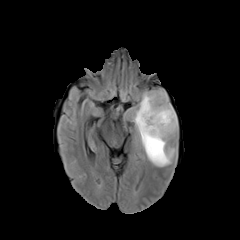
FLAIR MRI.
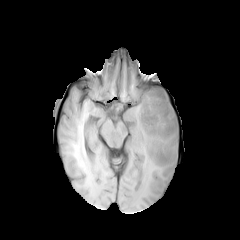
Same slice, T1-weighted MR.
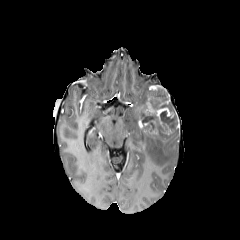
Post-contrast T1-weighted MR.
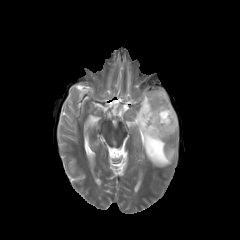
T2-weighted magnetic resonance.
Head
enhancing tumor: l=149, t=85, r=165, b=90; l=146, t=102, r=171, b=118 | edema: l=129, t=89, r=178, b=167 | non-enhancing tumor core: l=137, t=88, r=177, b=137